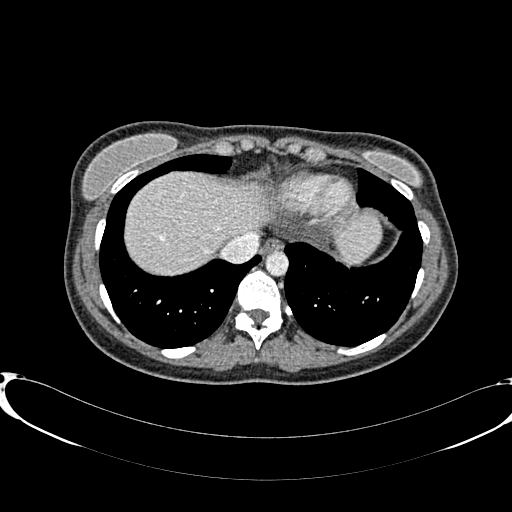 Computed tomography

Liver at (left=336, top=213, right=380, bottom=262), (left=126, top=172, right=267, bottom=273).